240x240, Head
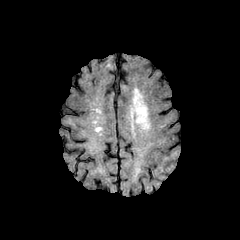
FLAIR MR.
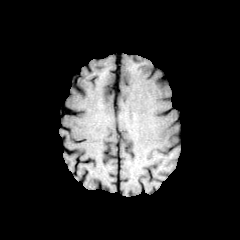
T1-weighted MRI.
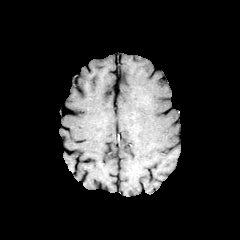
Post-contrast T1-weighted MR image.
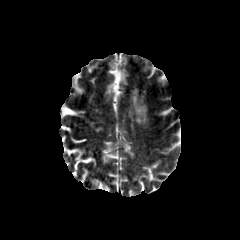
Same slice, T2-weighted MR image.
Edema — bbox=[131, 89, 148, 128].